CT slice, Abdomen, 512x512

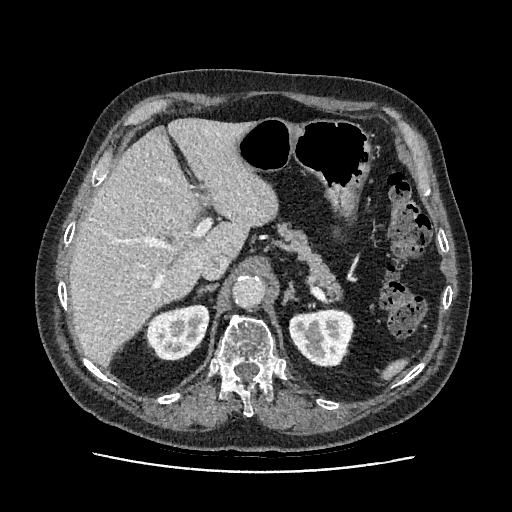
The liver is bounded by rect(69, 119, 276, 366). 2 kidney regions are bounded by rect(290, 310, 352, 365); rect(147, 306, 208, 359).